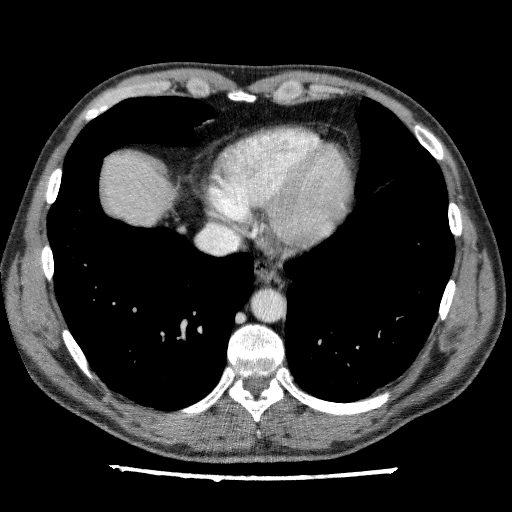 Liver; CT slice
Liver: bounding box (left=100, top=152, right=179, bottom=228).